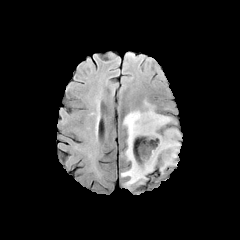
FLAIR MR.
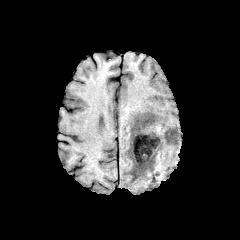
T1-weighted MR image.
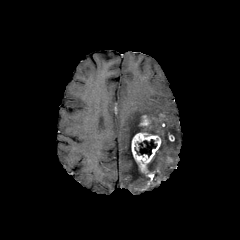
Post-contrast T1-weighted MR image of the same slice.
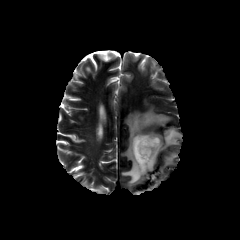
T2-weighted magnetic resonance.
Brain
edema:
  - (left=121, top=110, right=181, bottom=188)
enhancing_tumor:
  - (left=131, top=133, right=160, bottom=172)
  - (left=140, top=115, right=149, bottom=125)
non-enhancing_tumor_core:
  - (left=160, top=132, right=175, bottom=143)
  - (left=138, top=125, right=147, bottom=132)
  - (left=134, top=139, right=157, bottom=157)